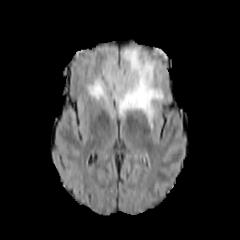
FLAIR MR image.
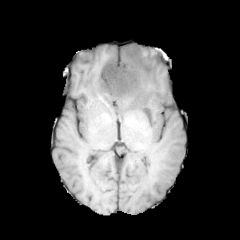
T1-weighted MR image.
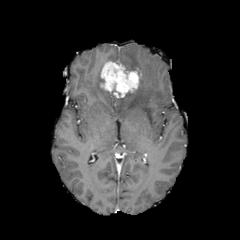
Post-contrast T1-weighted MR image.
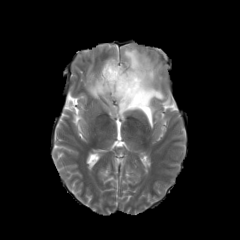
Same slice, T2-weighted MRI.
{"edema": ["<box>87,75,114,99</box>", "<box>113,48,164,128</box>"], "non-enhancing_tumor_core": ["<box>117,90,132,104</box>"], "enhancing_tumor": ["<box>100,61,141,97</box>"]}